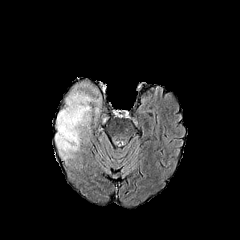
FLAIR magnetic resonance.
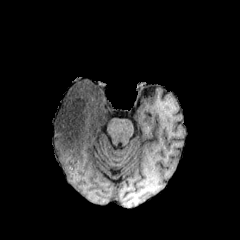
T1-weighted MR image of the same slice.
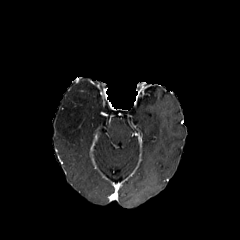
Post-contrast T1-weighted MR.
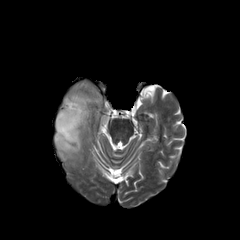
T2-weighted MR image of the same slice.
Brain
Edema: 54, 81, 108, 162.